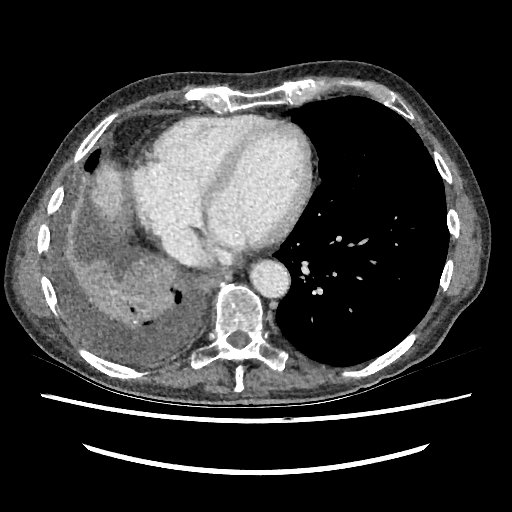 Computed tomography.
The liver is bounded by <bbox>91, 166, 122, 219</bbox>.